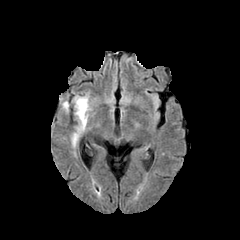
FLAIR MR.
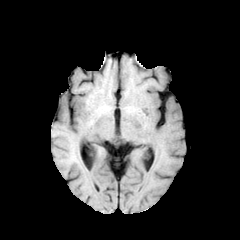
Same slice, T1-weighted MR image.
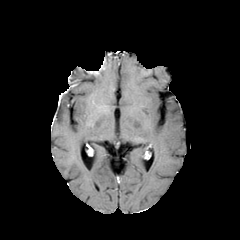
Post-contrast T1-weighted magnetic resonance.
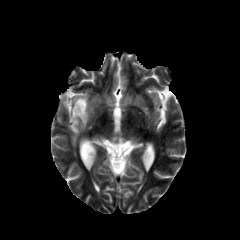
T2-weighted MRI of the same slice.
240x240
edema:
  - [60,92,94,147]